Slice 98 of 155, Image size 240x240
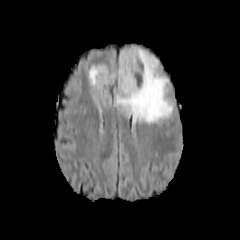
FLAIR MR image.
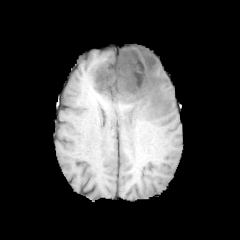
T1-weighted MR image.
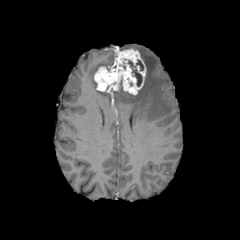
Post-contrast T1-weighted MRI.
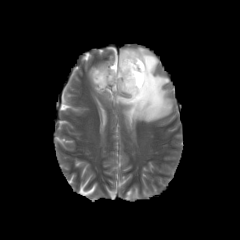
T2-weighted MR.
<segmentation>
  <non-enhancing_tumor_core>128,61,142,86</non-enhancing_tumor_core>
  <enhancing_tumor>93,48,145,94</enhancing_tumor>
  <edema>88,62,108,89; 116,48,173,122</edema>
</segmentation>